CT slice 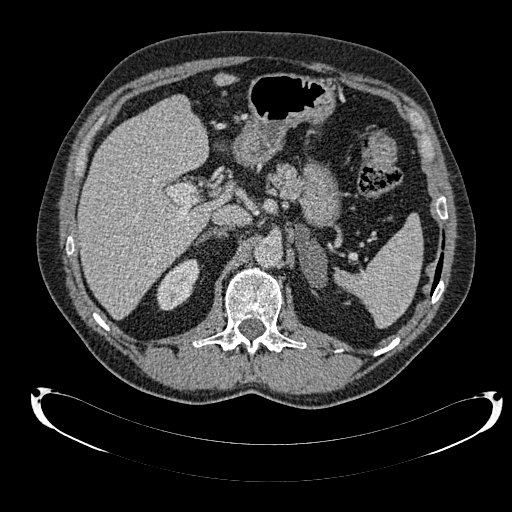
Kidney: 157:260:198:309.
Liver: 78:96:228:317, 216:75:233:84.